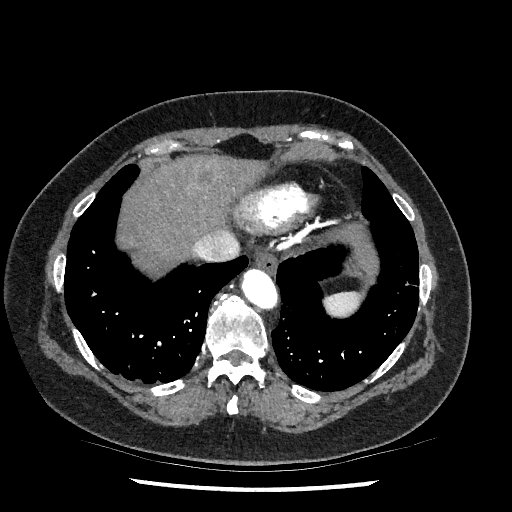

CT image | Image size 512x512
liver:
  - box=[342, 225, 376, 273]
  - box=[121, 155, 266, 274]